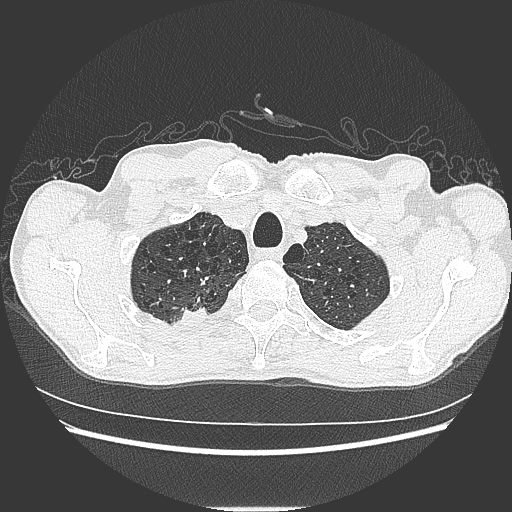 CT
Segmented structures:
- lung tumor: left=168, top=302, right=210, bottom=327